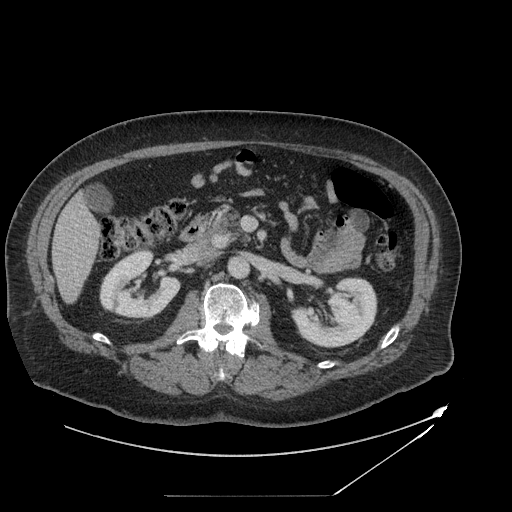
Computed tomography, 512x512 px
The pancreatic tumor is at [212, 234, 229, 249]. The pancreas is bounded by [202, 206, 248, 250].